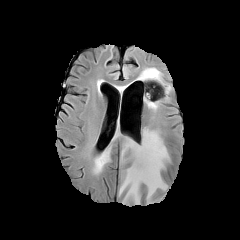
FLAIR MRI.
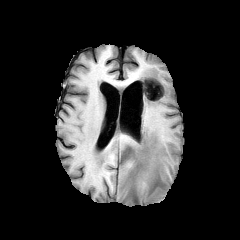
T1-weighted magnetic resonance.
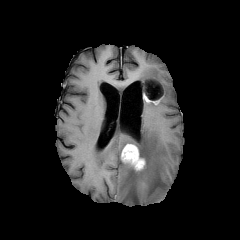
Post-contrast T1-weighted MR image.
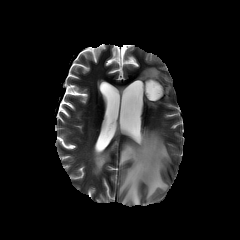
Same slice, T2-weighted MR image.
Brain
Edema = [x1=139, y1=67, x2=161, y2=81], [x1=119, y1=127, x2=169, y2=204], [x1=94, y1=146, x2=111, y2=172].
Non-enhancing tumor core = [x1=130, y1=146, x2=147, y2=177].
Enhancing tumor = [x1=121, y1=144, x2=145, y2=171].